Field of view 345 mm wide, 2.50 mm slice spacing; CT; 512x512 px
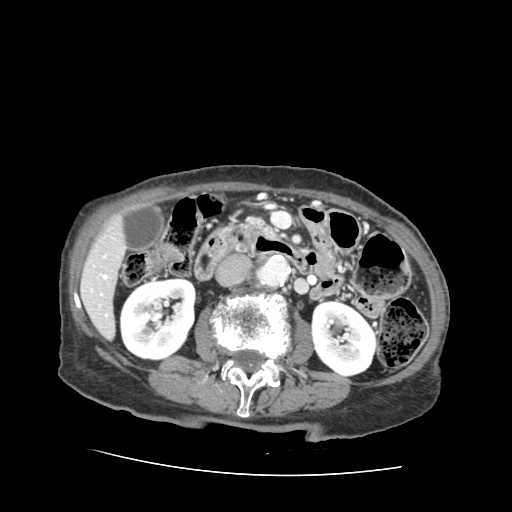 The pancreas appears at region(235, 212, 276, 238).